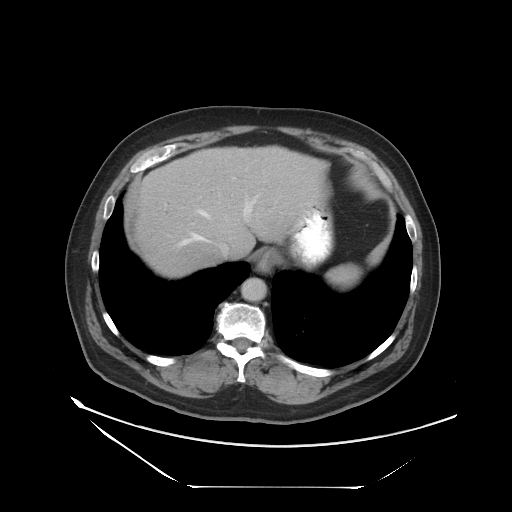
Liver, Computed tomography
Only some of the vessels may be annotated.
Hepatic vessel — bbox=[232, 177, 234, 178]; bbox=[190, 221, 195, 225]; bbox=[198, 211, 211, 219]; bbox=[245, 199, 254, 212]; bbox=[177, 228, 206, 245].